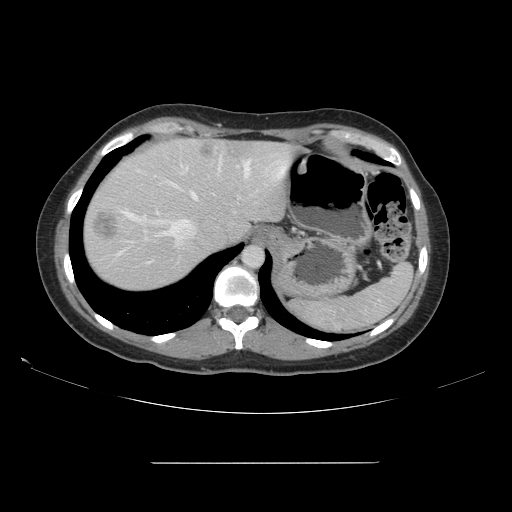
CT image | 512x512 px

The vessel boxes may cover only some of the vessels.
2 liver tumor regions appear at l=93, t=214, r=117, b=239; l=200, t=144, r=213, b=157. 15 hepatic vessel regions are bounded by l=191, t=192, r=197, b=199; l=237, t=166, r=239, b=167; l=115, t=249, r=125, b=257; l=158, t=220, r=166, b=223; l=241, t=159, r=250, b=177; l=122, t=210, r=147, b=224; l=180, t=164, r=187, b=174; l=156, t=209, r=158, b=213; l=218, t=155, r=222, b=172; l=162, t=219, r=193, b=244; l=185, t=230, r=194, b=236; l=127, t=241, r=133, b=244; l=145, t=237, r=147, b=239; l=148, t=261, r=151, b=262; l=154, t=235, r=158, b=236.